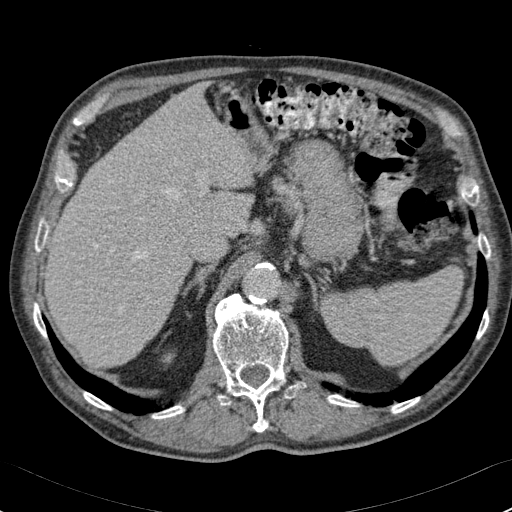
CT image

The liver is at <bbox>46, 83, 252, 367</bbox>.